Slice index 119.
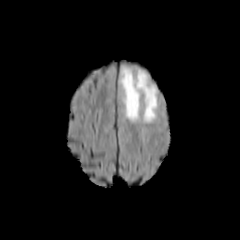
FLAIR magnetic resonance.
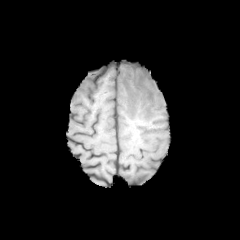
T1-weighted MR image.
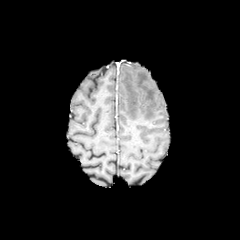
Post-contrast T1-weighted MR.
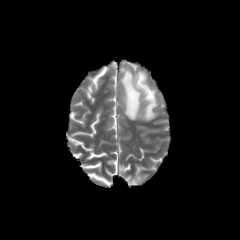
T2-weighted MR.
Segmented structures:
• edema: [121, 67, 157, 122]